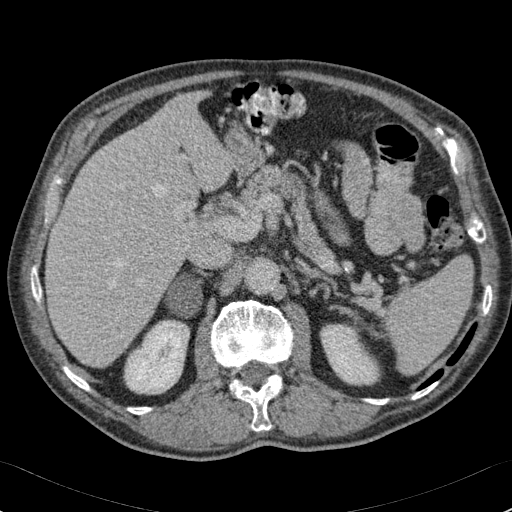 Abdomen, CT slice, 512x512

2 kidney regions are bounded by (321,324,378,384), (125,321,188,393). The liver is located at (46,95,230,366).